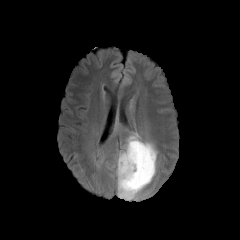
FLAIR MR image.
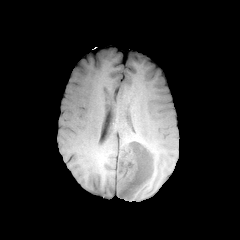
T1-weighted MR.
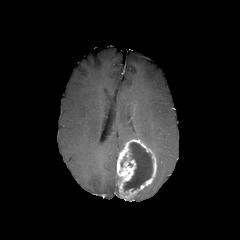
Post-contrast T1-weighted MRI of the same slice.
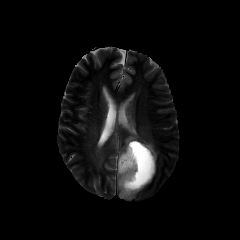
T2-weighted MR image.
Brain.
non-enhancing tumor core: bbox(124, 142, 152, 190) | enhancing tumor: bbox(116, 139, 156, 199) | edema: bbox(120, 127, 158, 162)